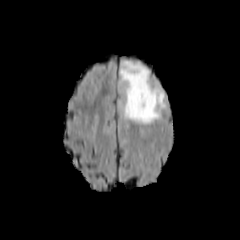
FLAIR MR image.
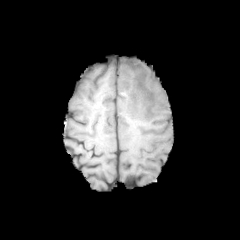
T1-weighted MRI of the same slice.
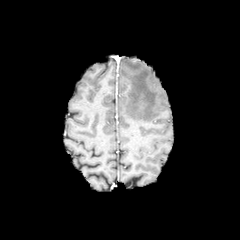
Post-contrast T1-weighted MRI.
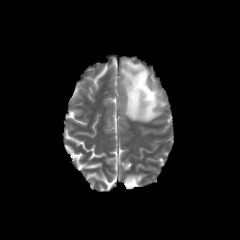
T2-weighted MR image.
Findings:
• edema: box=[119, 61, 165, 123]